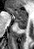

Hippocampus; MR image
Anterior hippocampus = <box>8,8,26,20</box>.
Posterior hippocampus = <box>14,20,26,29</box>.